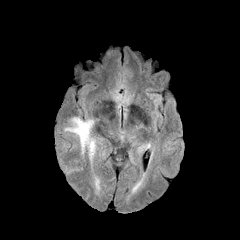
FLAIR MR.
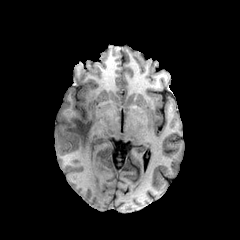
T1-weighted MRI.
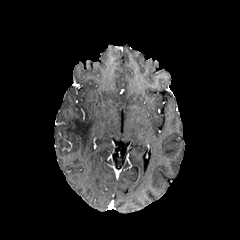
Same slice, post-contrast T1-weighted MR.
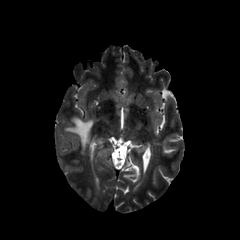
Same slice, T2-weighted MR image.
Brain.
edema: l=64, t=117, r=94, b=160